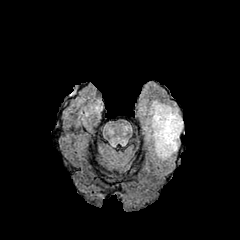
FLAIR MRI.
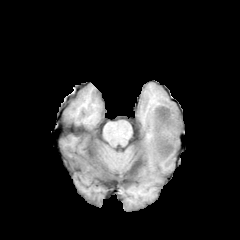
T1-weighted magnetic resonance.
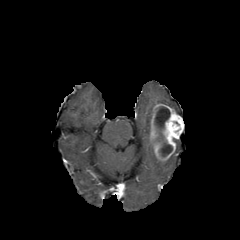
Same slice, post-contrast T1-weighted MRI.
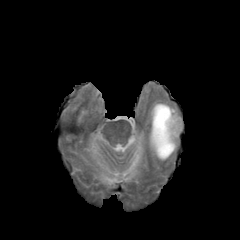
T2-weighted magnetic resonance.
Brain. Image size 240x240.
<segmentation>
  <edema>box(148, 99, 165, 119)</edema>
  <enhancing_tumor>box(149, 103, 184, 161)</enhancing_tumor>
  <non-enhancing_tumor_core>box(161, 143, 172, 155); box(155, 107, 169, 128)</non-enhancing_tumor_core>
</segmentation>